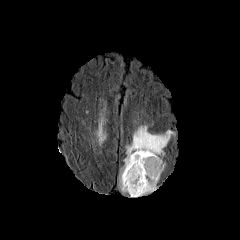
FLAIR MR image.
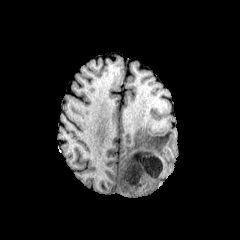
T1-weighted MR image.
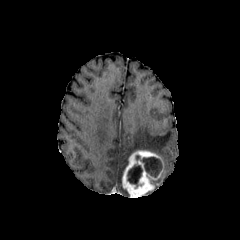
Post-contrast T1-weighted MR image.
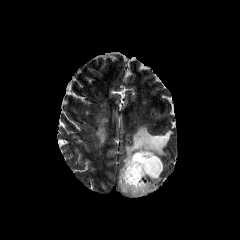
Same slice, T2-weighted MR image.
240x240, Brain
Enhancing tumor: (122, 150, 160, 197).
Edema: (119, 125, 173, 192).
Non-enhancing tumor core: (126, 165, 143, 188), (141, 157, 163, 195).